CT | Liver
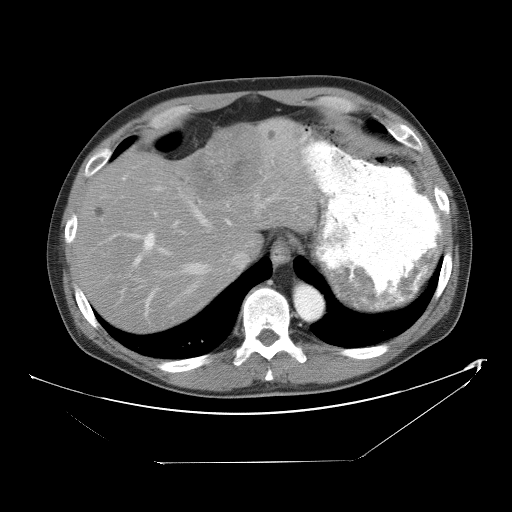
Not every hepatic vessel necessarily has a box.
3 liver tumor regions are located at x1=269 y1=132 x2=276 y2=141, x1=191 y1=127 x2=262 y2=202, x1=96 y1=205 x2=105 y2=217. The top 15 hepatic vessel regions (of 20) appear at x1=173 y1=221 x2=178 y2=226, x1=144 y1=241 x2=148 y2=251, x1=127 y1=234 x2=136 y2=235, x1=110 y1=234 x2=118 y2=239, x1=138 y1=235 x2=146 y2=236, x1=154 y1=187 x2=161 y2=189, x1=189 y1=201 x2=194 y2=213, x1=133 y1=258 x2=136 y2=265, x1=145 y1=308 x2=147 y2=314, x1=149 y1=288 x2=157 y2=296, x1=254 y1=211 x2=257 y2=213, x1=254 y1=193 x2=278 y2=207, x1=185 y1=283 x2=196 y2=292, x1=146 y1=297 x2=148 y2=303, x1=185 y1=263 x2=208 y2=273.